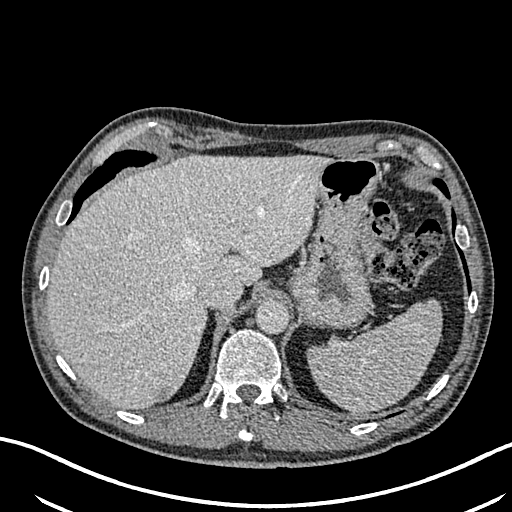
CT image | Liver | 512x512 px
{
  "liver": [
    "<bbox>49, 155, 331, 408</bbox>"
  ],
  "liver_lesion": [
    "<bbox>153, 385, 172, 401</bbox>"
  ]
}